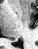

Hippocampus | MR
Posterior hippocampus — l=12, t=39, r=13, b=40.